CT slice, Slice 44/95

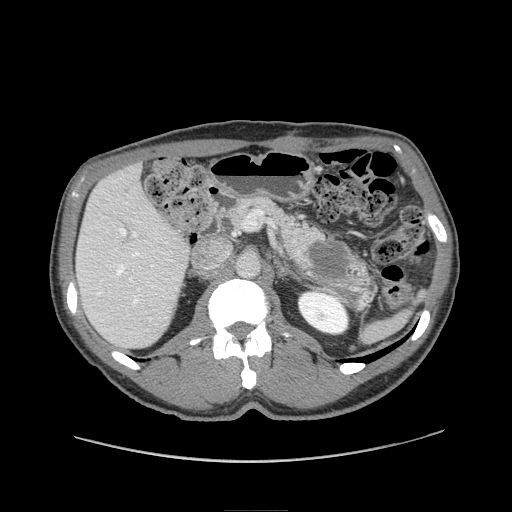

The pancreatic tumor appears at bbox=[307, 240, 350, 279]. The pancreas appears at bbox=[220, 197, 359, 286].